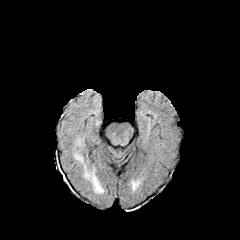
FLAIR MR image.
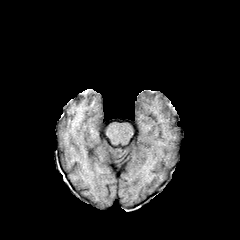
T1-weighted MRI.
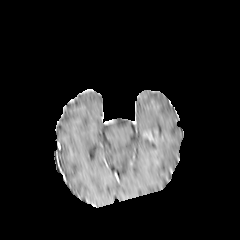
Post-contrast T1-weighted MR.
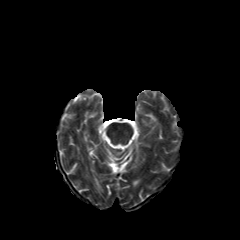
T2-weighted MR image of the same slice.
Edema: bounding box 85:169:101:191.